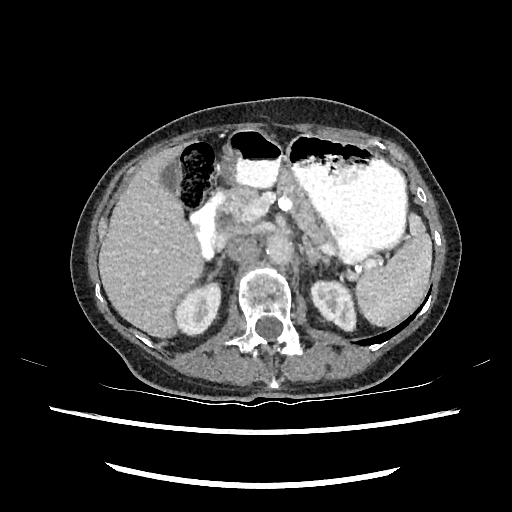

Abdomen. CT image. Image size 512x512. Liver = 99,147,202,336.
Kidney = 312,282,354,329; 177,286,219,333.